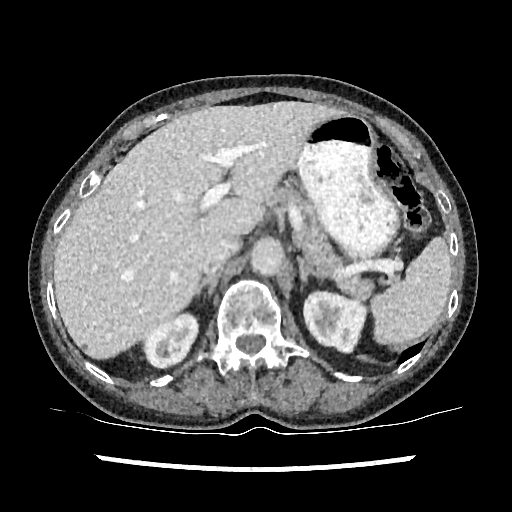
CT scan slice
{"liver": ["[x1=54, y1=102, x2=345, y2=357]"], "kidney": ["[x1=146, y1=316, x2=196, y2=370]", "[x1=304, y1=293, x2=364, y2=350]"]}